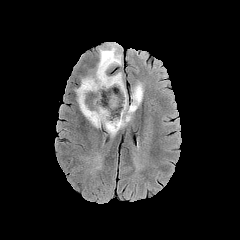
FLAIR magnetic resonance.
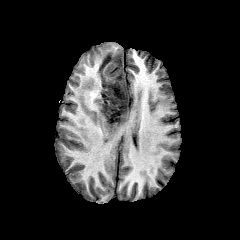
T1-weighted magnetic resonance.
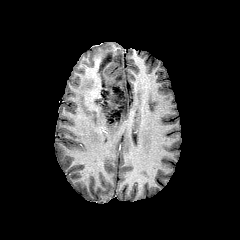
Same slice, post-contrast T1-weighted MR image.
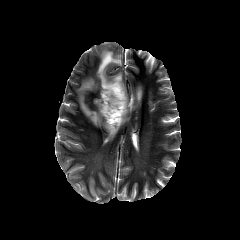
T2-weighted MRI of the same slice.
Head
The non-enhancing tumor core is at {"x1": 100, "y1": 83, "x2": 126, "y2": 123}. The edema lies within {"x1": 76, "y1": 43, "x2": 142, "y2": 137}.